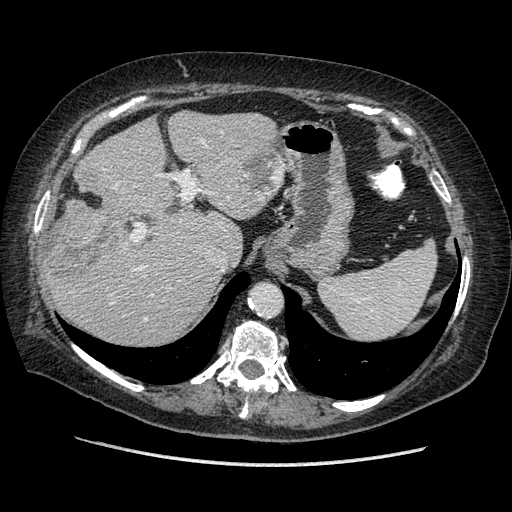 Liver; CT slice
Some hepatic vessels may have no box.
hepatic_vessel:
  - (x1=131, y1=222, x2=146, y2=241)
  - (x1=164, y1=169, x2=208, y2=201)
liver_tumor:
  - (x1=48, y1=204, x2=112, y2=275)